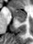

MR image. Hippocampus. Image size 33x44.

The anterior hippocampus appears at bbox=[9, 6, 26, 17]. The posterior hippocampus appears at bbox=[15, 18, 25, 22].